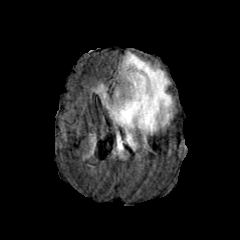
FLAIR magnetic resonance.
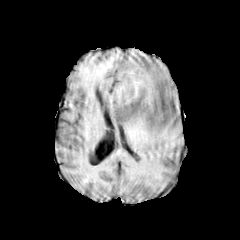
Same slice, T1-weighted MR.
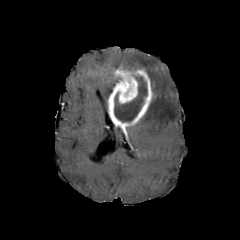
Same slice, post-contrast T1-weighted magnetic resonance.
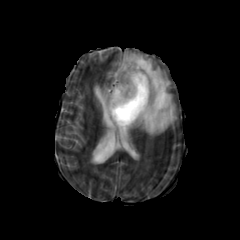
T2-weighted MRI.
The enhancing tumor lies within region(107, 65, 152, 127). The non-enhancing tumor core lies within region(114, 76, 147, 122). 3 edema regions appear at region(120, 52, 173, 143); region(97, 85, 108, 108); region(116, 132, 124, 149).